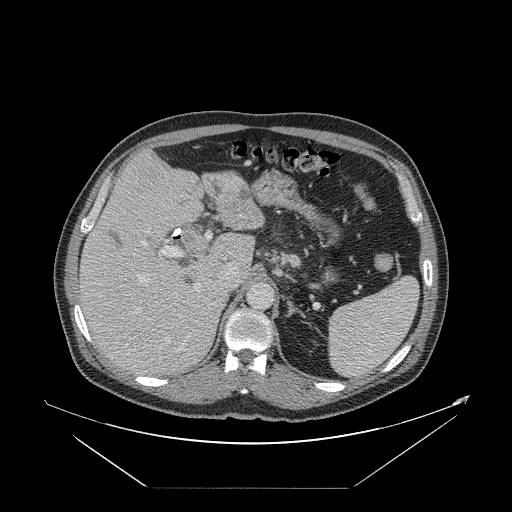 Abdomen. Computed tomography. 512x512.

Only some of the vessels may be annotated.
Annotated regions:
• hepatic vessel: (146, 230, 149, 233), (205, 232, 210, 238), (223, 258, 225, 259), (216, 217, 217, 218), (175, 345, 185, 350), (211, 253, 249, 291), (166, 337, 169, 341), (134, 309, 139, 313), (194, 284, 200, 290), (170, 229, 180, 240), (197, 204, 201, 209), (136, 275, 148, 283), (161, 241, 182, 257), (142, 242, 146, 245)